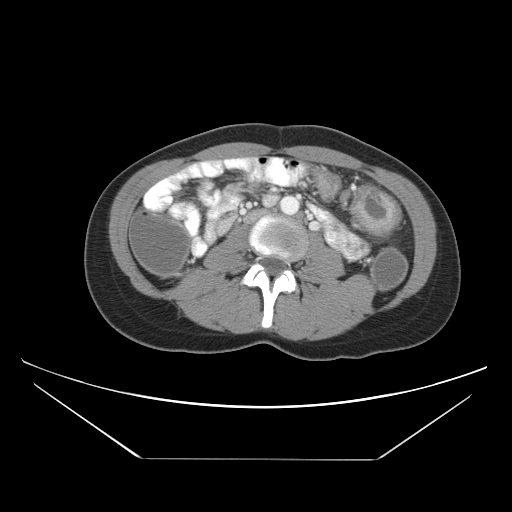

CT slice
Colon tumor at box(355, 194, 395, 230).